CT. Slice 29 of 147. 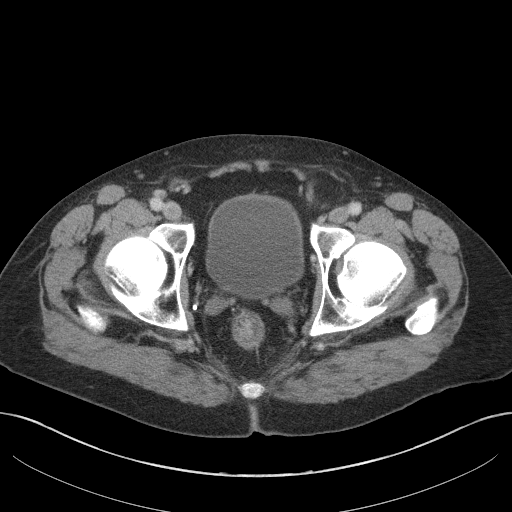 urinary_bladder:
  - l=206, t=201, r=303, b=299